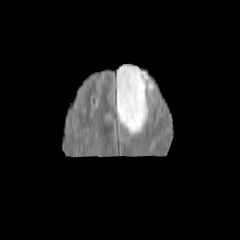
FLAIR MRI.
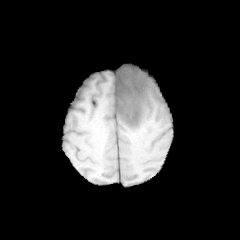
T1-weighted magnetic resonance of the same slice.
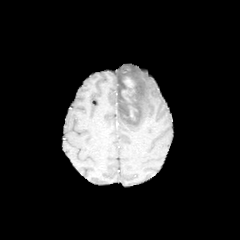
Post-contrast T1-weighted MR.
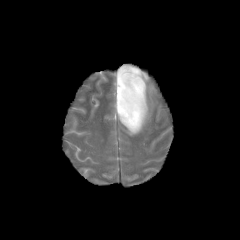
T2-weighted MR image of the same slice.
{
  "enhancing_tumor": [
    "[128,106,137,120]",
    "[124,77,134,88]",
    "[122,89,134,103]"
  ],
  "non-enhancing_tumor_core": [
    "[122,92,139,122]",
    "[122,69,137,91]"
  ],
  "edema": [
    "[116,64,148,133]"
  ]
}